Head, Field of view 240x240 mm
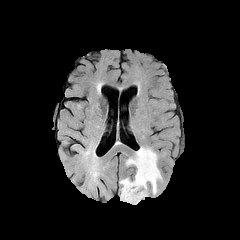
FLAIR MR image.
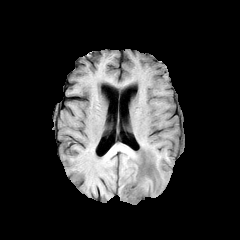
T1-weighted MRI.
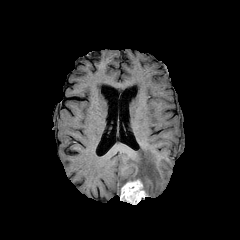
Post-contrast T1-weighted MRI.
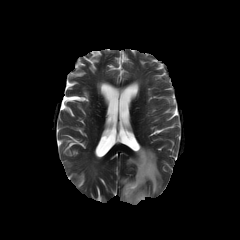
T2-weighted magnetic resonance.
enhancing tumor: <box>120,179,147,204</box> | edema: <box>126,147,161,194</box>